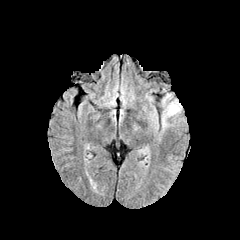
FLAIR magnetic resonance.
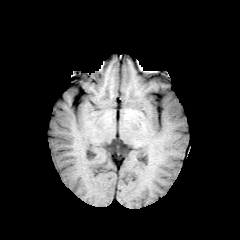
T1-weighted MR.
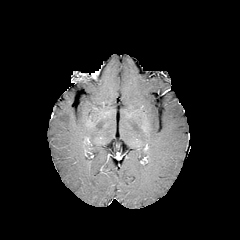
Post-contrast T1-weighted MR.
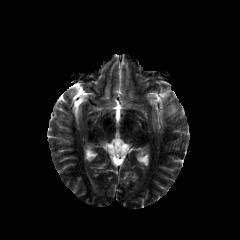
Same slice, T2-weighted MR.
Brain
edema: <box>147,97,158,132</box>, <box>161,93,182,132</box>